Slice 21 of 36, CT slice, Liver, Image width 405 mm 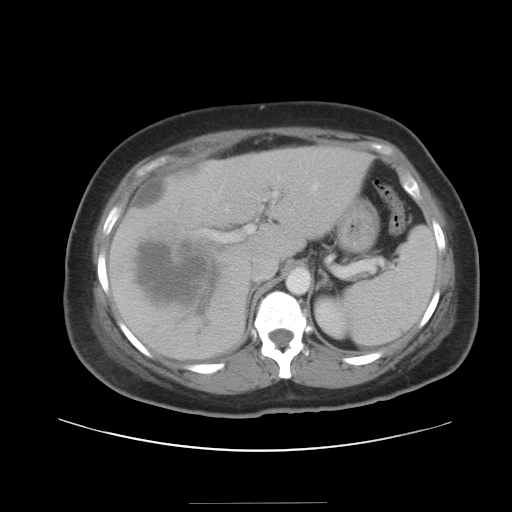

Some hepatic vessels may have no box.
{"liver_tumor": ["(139, 242, 217, 304)"], "hepatic_vessel": ["(273, 193, 275, 195)", "(197, 225, 254, 242)"]}